Field of view 240x240 mm
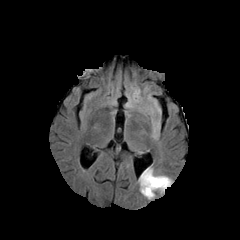
FLAIR MRI.
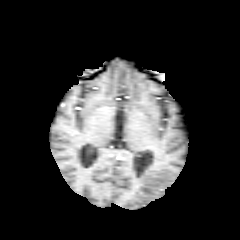
T1-weighted magnetic resonance of the same slice.
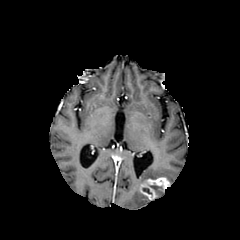
Post-contrast T1-weighted MR image.
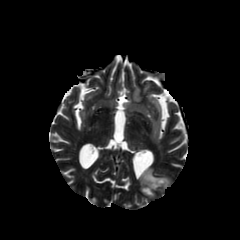
Same slice, T2-weighted MR image.
The enhancing tumor is located at (140, 177, 169, 199). 2 edema regions are bounded by (152, 187, 164, 194), (137, 164, 173, 192).